Slice 585 of 908; CT scan slice
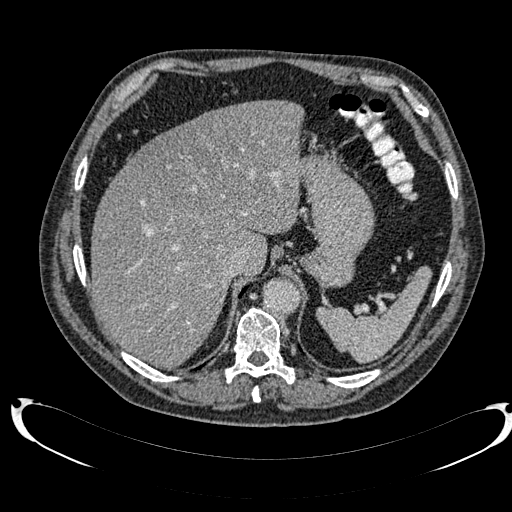

The focal liver lesion is bounded by box=[134, 104, 268, 213]. 3 liver regions appear at box=[150, 127, 176, 142]; box=[92, 100, 303, 366]; box=[191, 110, 217, 120].